CT scan slice | Slice 89 of 168 | Image width 478 mm | Image size 512x512 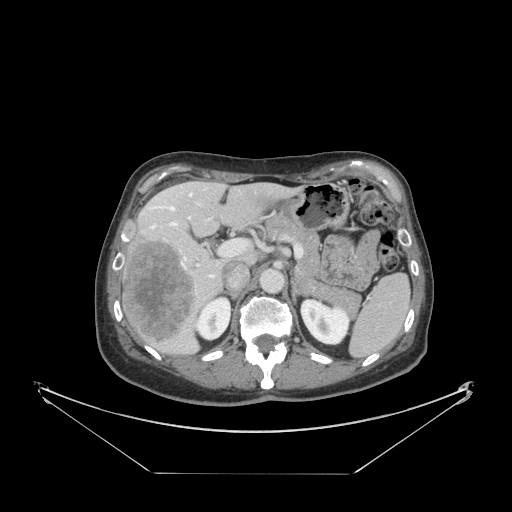
<segmentation>
  <spleen>left=351, top=275, right=409, bottom=356</spleen>
</segmentation>